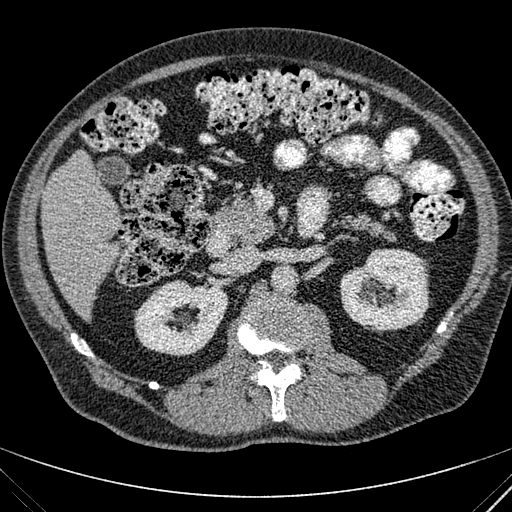

Liver | CT scan slice

Kidney: bbox(135, 277, 227, 355); bbox(340, 249, 428, 329).
Liver: bbox(42, 152, 120, 319).